Slice index 55; Head
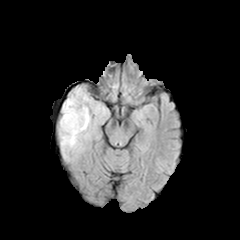
FLAIR MR image.
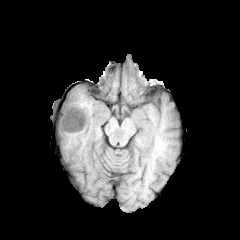
T1-weighted magnetic resonance of the same slice.
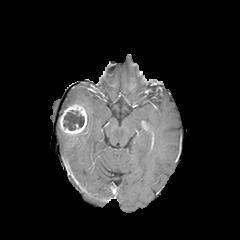
Post-contrast T1-weighted MR image of the same slice.
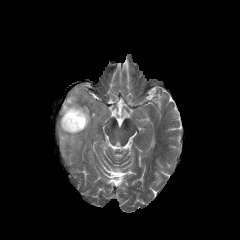
T2-weighted MR of the same slice.
Enhancing tumor at x1=59, y1=104, x2=86, y2=135.
Non-enhancing tumor core at x1=63, y1=110, x2=84, y2=130.
Edema at x1=61, y1=86, x2=108, y2=117; x1=59, y1=104, x2=91, y2=161.